Image width 496 mm; 512x512 px; CT slice

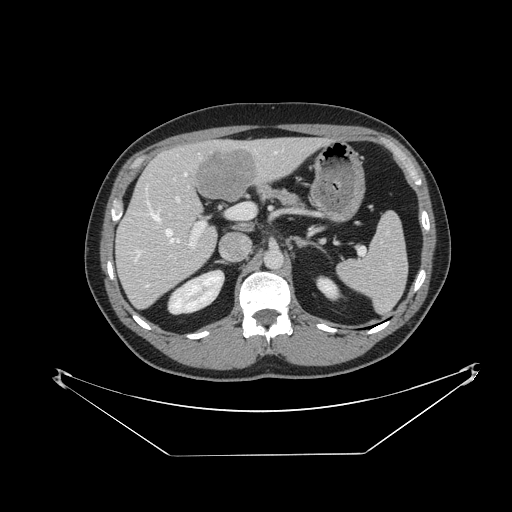 The spleen is bounded by [338,213,406,312].